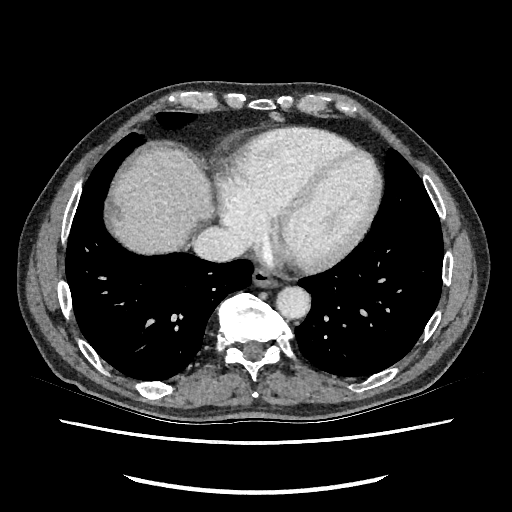 CT scan slice. Liver. 512x512.
Liver = [112, 149, 214, 251].
Hepatic lesion = [113, 206, 120, 216].